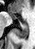
MR, 35x49

anterior hippocampus: rect(10, 14, 17, 19) | posterior hippocampus: rect(14, 21, 27, 38)